Brain, Image width 240 mm, Slice index 67
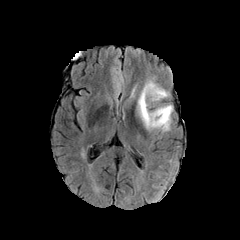
FLAIR MR image.
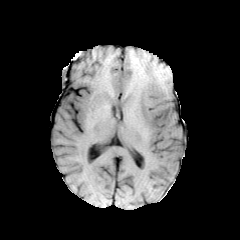
T1-weighted MR of the same slice.
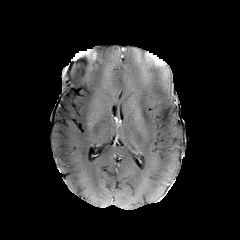
Post-contrast T1-weighted MR.
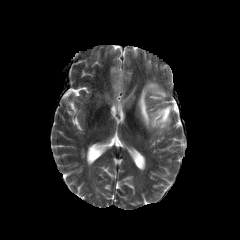
T2-weighted MR image of the same slice.
Edema: l=137, t=80, r=173, b=131.